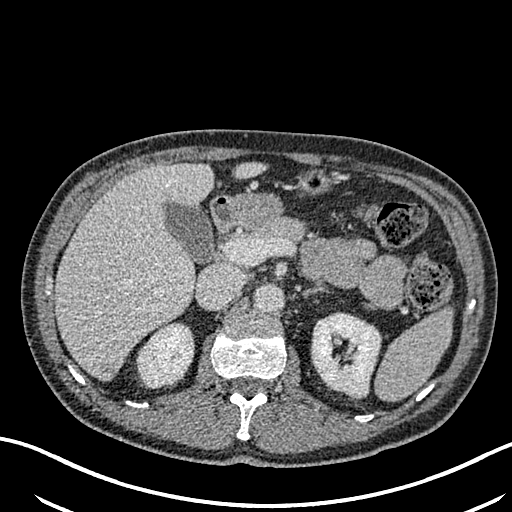

512x512, CT image
Kidney: bounding box (x1=312, y1=314, x2=380, y2=393), (x1=138, y1=325, x2=193, y2=383).
Liver: bounding box (x1=56, y1=164, x2=212, y2=379), (x1=233, y1=162, x2=263, y2=178).
Hepatic lesion: bounding box (x1=100, y1=362, x2=116, y2=374).